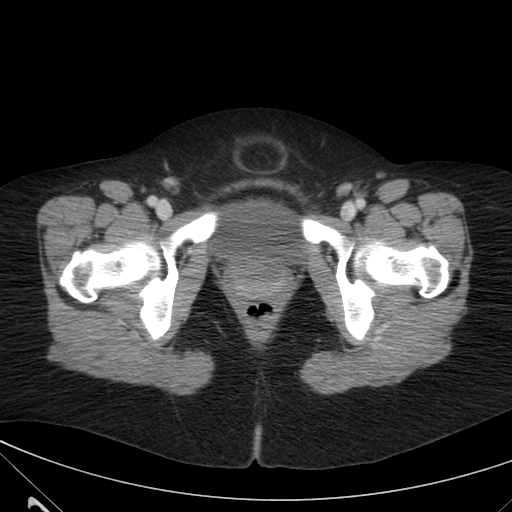

CT slice
The urinary bladder is bounded by x1=205 y1=197 x2=308 y2=270.